FLAIR MRI.
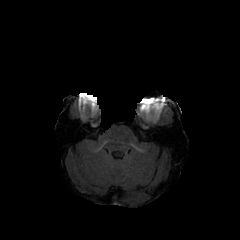
T1-weighted MRI.
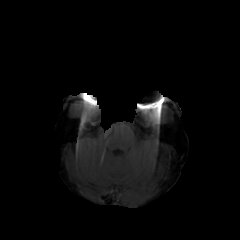
Post-contrast T1-weighted MRI.
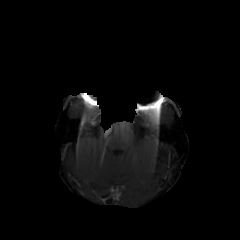
T2-weighted MR.
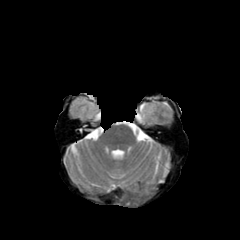
non-enhancing tumor core: (left=146, top=108, right=161, bottom=122), (left=82, top=100, right=97, bottom=112) | enhancing tumor: (left=139, top=100, right=165, bottom=115)